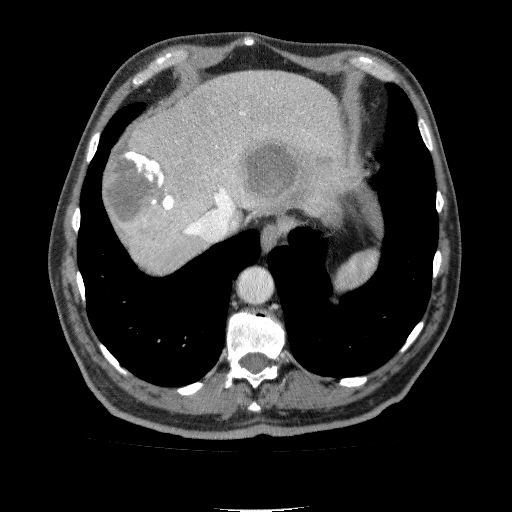

512x512 px, CT scan slice
Focal liver lesion: [237,138,332,206], [104,145,179,230].
Liver: [112,71,349,273].